CT scan slice. 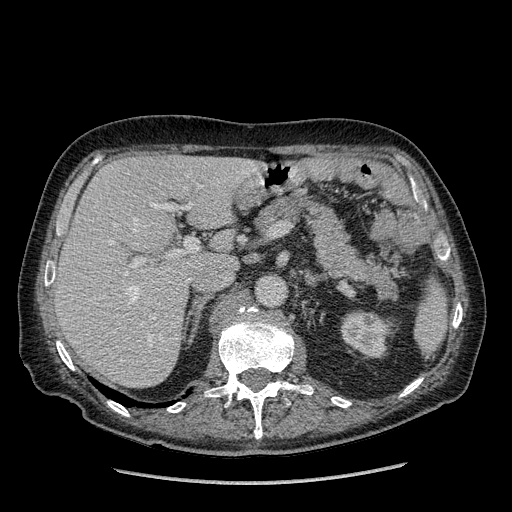 The liver is at (55, 155, 257, 387). The kidney appears at (341, 312, 392, 357).